CT image, Liver, 512x512

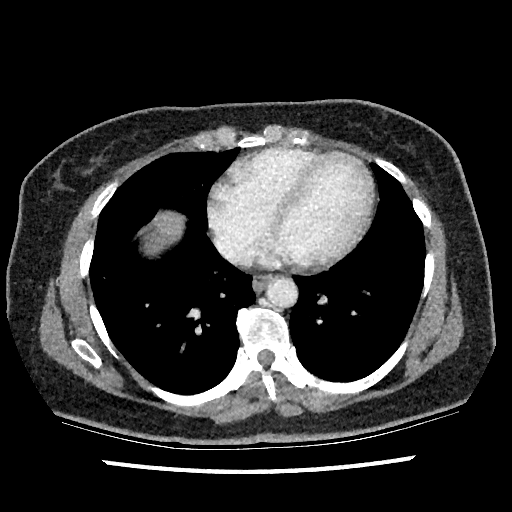
The liver is bounded by bbox=[144, 212, 182, 249].